CT | Slice 396 of 552 | Image width 700 mm | 512x512 px

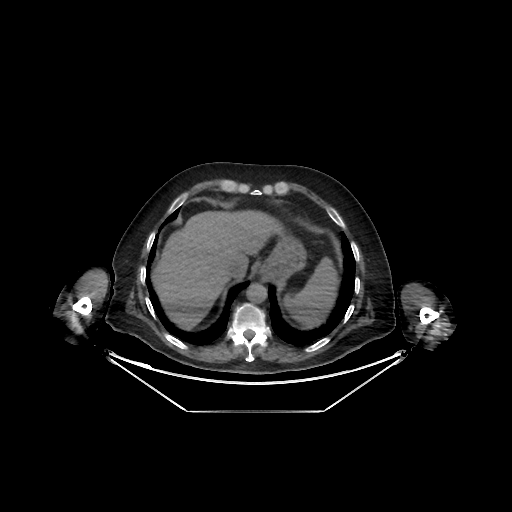

liver: {"x1": 152, "y1": 211, "x2": 275, "y2": 329}